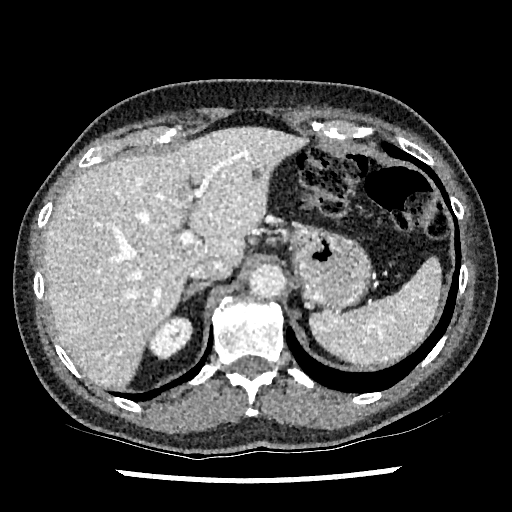
512x512 px. Liver. CT.
liver lesion: (253, 168, 263, 177) | liver: (44, 127, 307, 387) | kidney: (151, 319, 189, 356)